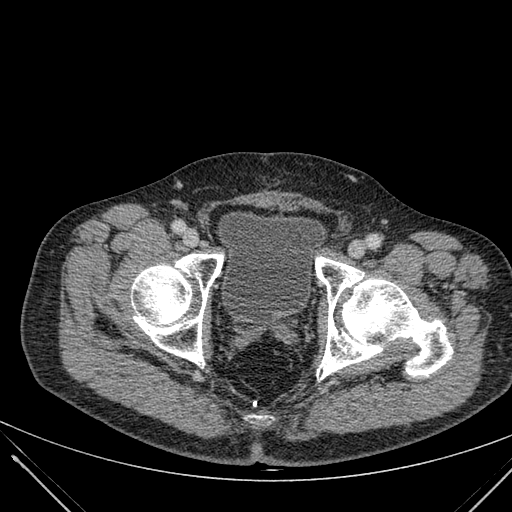
512x512 px. Computed tomography.

The urinary bladder is bounded by [218,212,326,318].